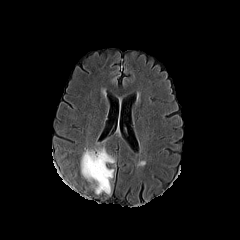
FLAIR MRI.
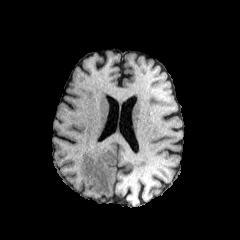
T1-weighted magnetic resonance.
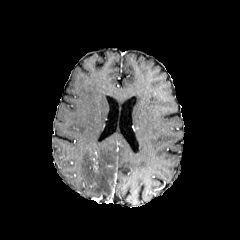
Post-contrast T1-weighted magnetic resonance of the same slice.
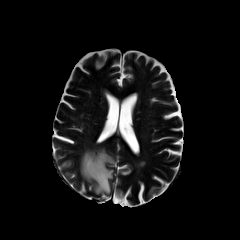
Same slice, T2-weighted MR.
Brain, 240x240
Edema: bounding box l=80, t=149, r=114, b=195.